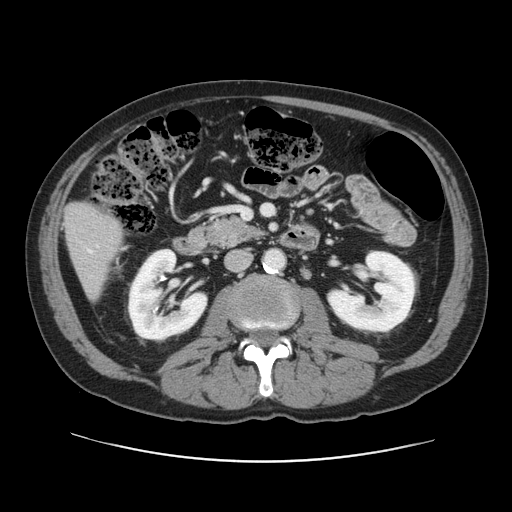
CT image; Abdomen
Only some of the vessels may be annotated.
The hepatic vessel is bounded by region(88, 250, 91, 252).